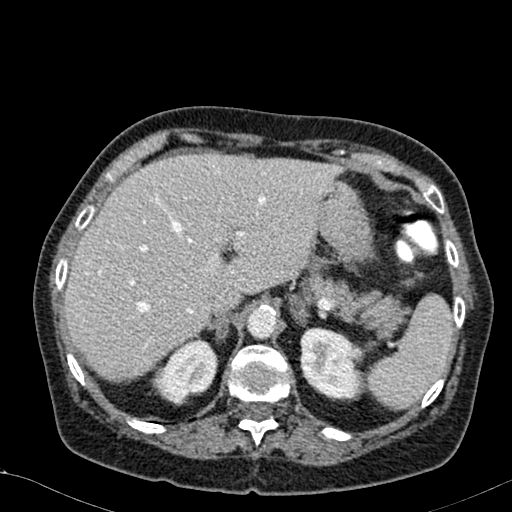

512x512, CT, Liver

• kidney: [x1=301, y1=328, x2=362, y2=398], [x1=154, y1=340, x2=216, y2=402]
• liver: [x1=65, y1=154, x2=342, y2=379]